Field of view 436 mm wide, 5.00 mm slice spacing; Computed tomography
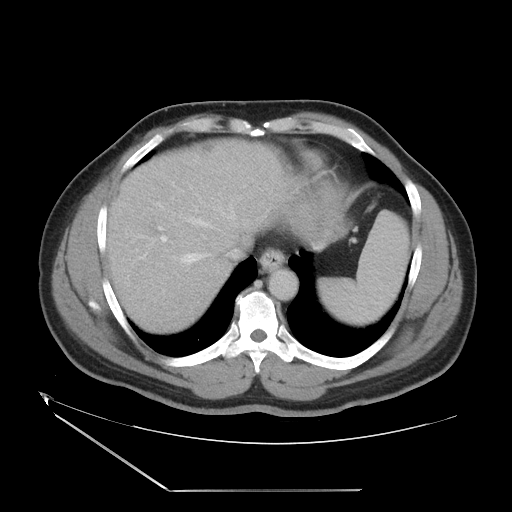

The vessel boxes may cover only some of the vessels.
hepatic vessel: 156 202 161 206, 181 190 183 191, 188 217 210 226, 231 224 237 226, 215 224 222 231, 229 204 230 208, 159 227 161 229, 173 256 175 258, 242 242 249 244, 181 253 209 263, 161 236 166 241, 228 213 235 219, 173 212 174 214, 227 248 241 259